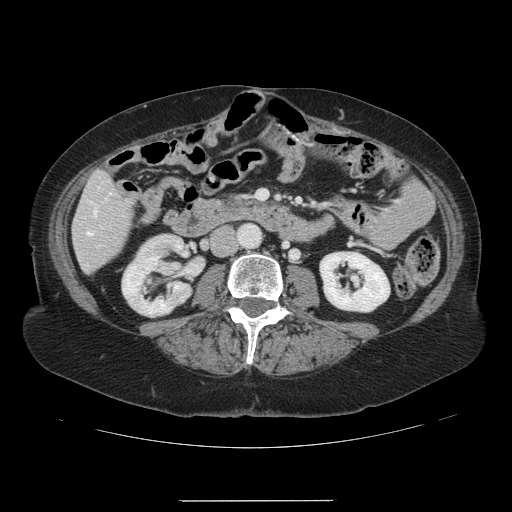 CT image
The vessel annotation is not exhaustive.
{
  "hepatic_vessel": [
    "<box>94,208,96,213</box>",
    "<box>92,202,93,204</box>",
    "<box>87,230,92,234</box>"
  ]
}